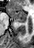
Hippocampus, Magnetic resonance

The posterior hippocampus is bounded by x1=15, y1=20, x2=25, y2=22. The anterior hippocampus lies within x1=7, y1=8, x2=26, y2=19.